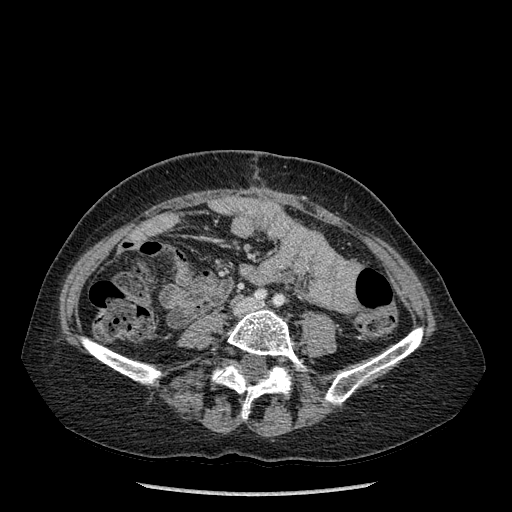 512x512. CT image. 4 bone regions are located at box(81, 337, 160, 384); box(227, 309, 305, 370); box(325, 327, 422, 404); box(212, 362, 290, 418).